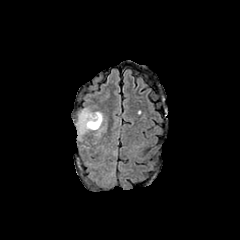
FLAIR MR.
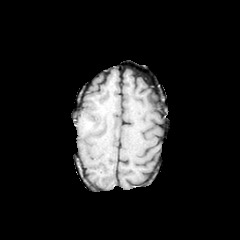
T1-weighted MRI of the same slice.
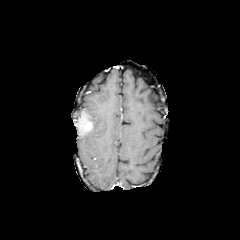
Post-contrast T1-weighted MR image of the same slice.
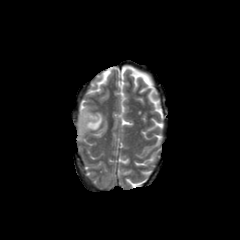
T2-weighted magnetic resonance.
Brain
edema: (81,109,103,137) | enhancing tumor: (77,111,92,134)